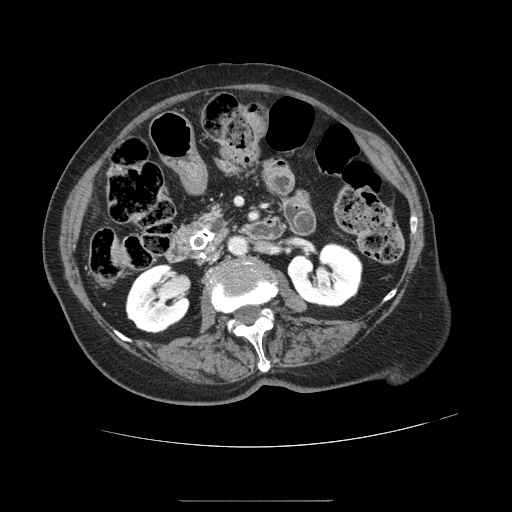

Computed tomography | Abdomen
Annotated regions:
• pancreas: (186, 207, 230, 253)